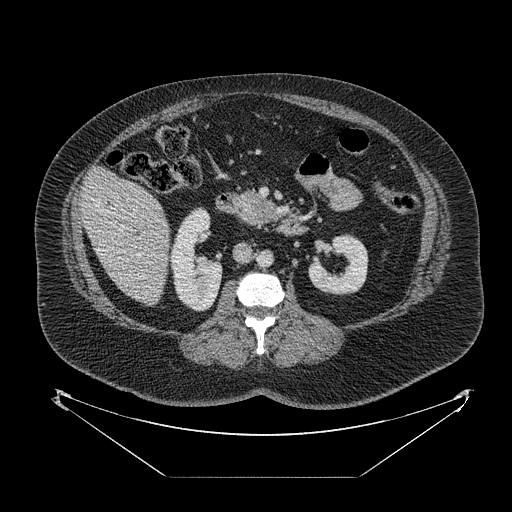

Abdomen; Image size 512x512; Computed tomography
pancreas:
  - 235, 192, 269, 227
pancreatic_tumor:
  - 250, 197, 276, 222